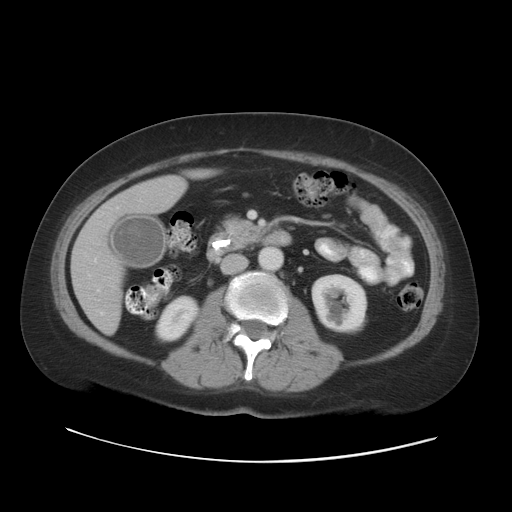
512x512, CT slice

Pancreas: bounding box {"x1": 222, "y1": 217, "x2": 266, "y2": 249}.
Pancreatic tumor: bounding box {"x1": 237, "y1": 223, "x2": 250, "y2": 236}.